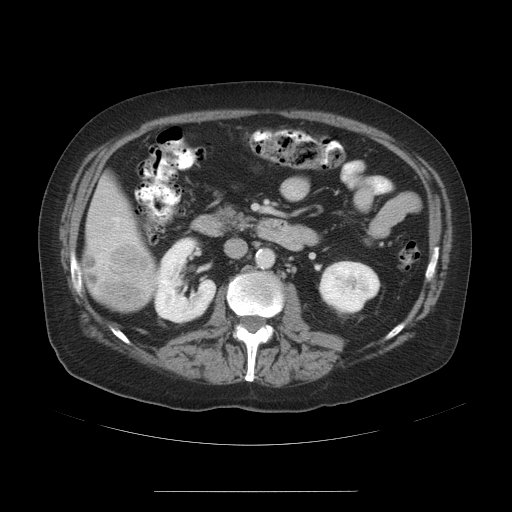
CT slice, Liver

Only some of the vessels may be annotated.
liver_tumor:
  - box(84, 243, 155, 310)
hepatic_vessel:
  - box(114, 217, 119, 221)
  - box(124, 234, 130, 238)